Slice 66 of 131 | CT scan slice | Abdomen 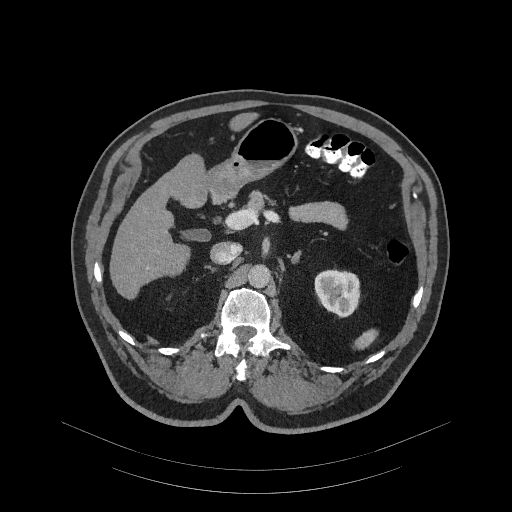 <segmentation>
  <pancreas>{"x1": 247, "y1": 191, "x2": 266, "y2": 209}</pancreas>
</segmentation>